CT
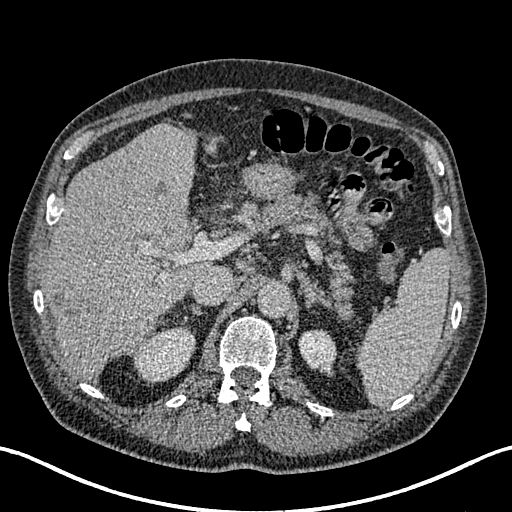 Kidney: [299,331,335,372], [136,329,194,380].
Hepatic lesion: [151,180,171,200], [162,229,183,248], [51,285,92,323].
Liver: [45,125,214,379], [206,141,215,151].